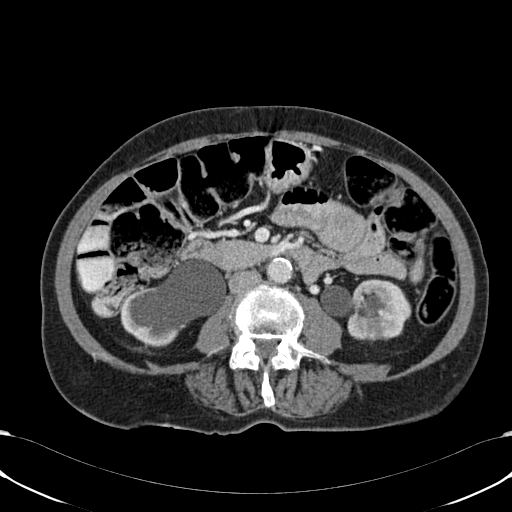
Abdomen; CT; 512x512
<segmentation>
  <kidney>box(121, 288, 226, 345); box(348, 280, 410, 338)</kidney>
</segmentation>